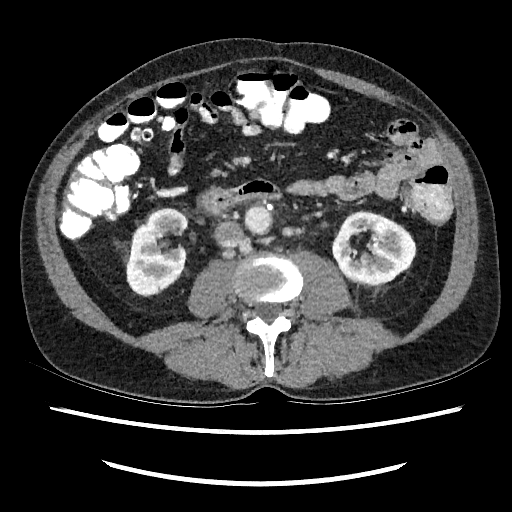
Computed tomography

kidney:
  - 333 213 415 283
  - 127 209 186 293